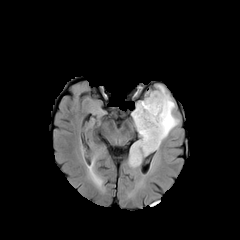
FLAIR MR.
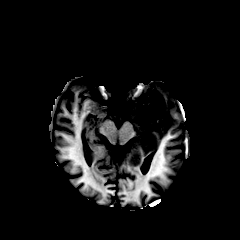
T1-weighted MRI of the same slice.
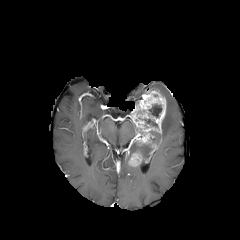
Post-contrast T1-weighted magnetic resonance of the same slice.
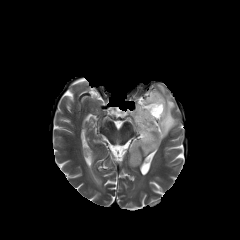
Same slice, T2-weighted MR image.
Head; 240x240
Findings:
- edema: 152 85 179 144, 130 142 153 159
- enhancing tumor: 131 90 166 143
- non-enhancing tumor core: 145 119 157 127, 149 105 162 117